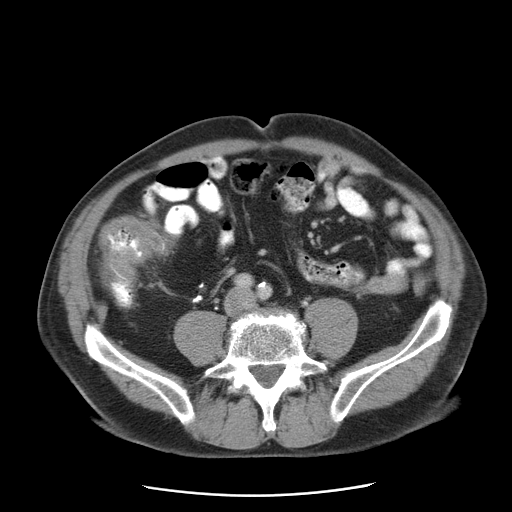
512x512 px. Computed tomography. The colon tumor is bounded by (99,216,162,283).